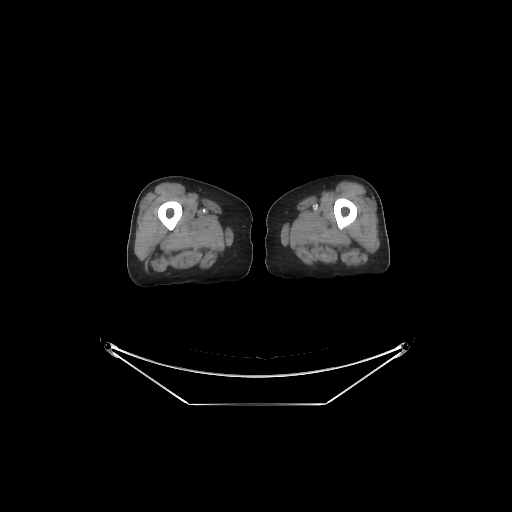
Computed tomography. Bone: bbox=[158, 200, 182, 230]; bbox=[334, 198, 356, 229].